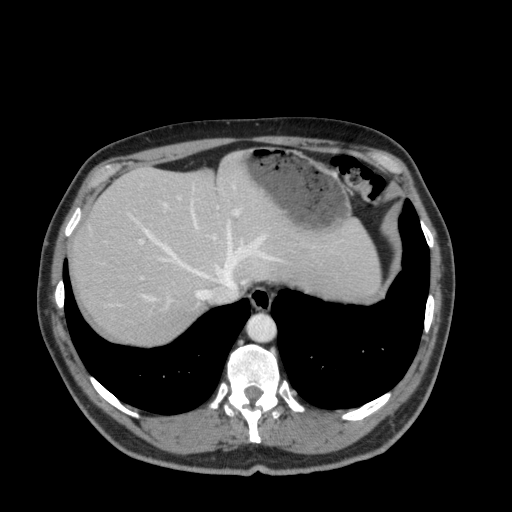

Liver, CT slice
The liver is bounded by (74,153,379,344).